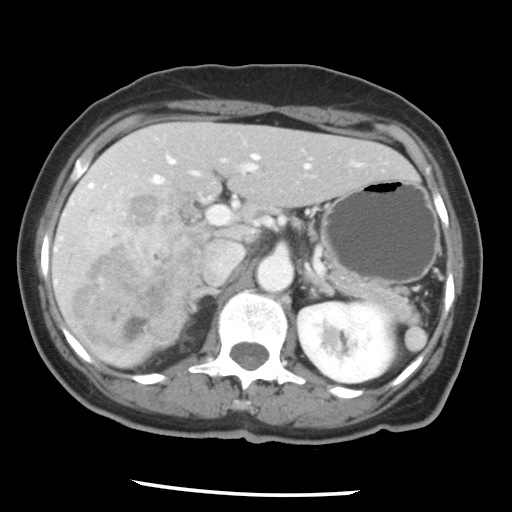

CT

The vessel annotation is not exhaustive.
{"liver_tumor": ["bbox(72, 226, 206, 352)"], "hepatic_vessel": ["bbox(83, 181, 99, 205)", "bbox(305, 164, 309, 168)", "bbox(166, 155, 175, 164)", "bbox(101, 185, 106, 188)", "bbox(210, 245, 241, 276)", "bbox(251, 153, 259, 159)", "bbox(150, 174, 164, 184)", "bbox(240, 164, 256, 170)", "bbox(207, 206, 231, 223)", "bbox(191, 171, 197, 174)"]}